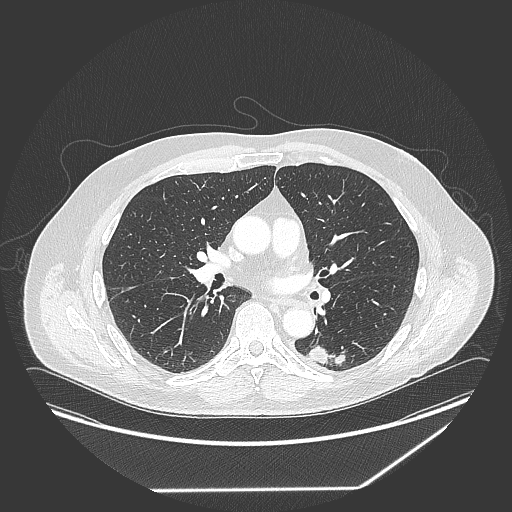
CT scan slice
Findings:
* lung tumor: box=[306, 345, 346, 366]